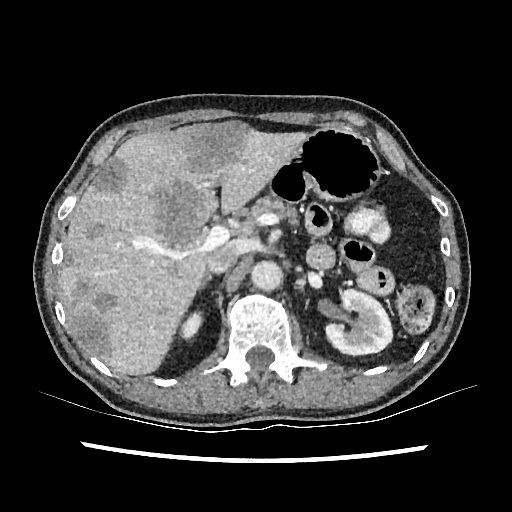 Image size 512x512; CT
kidney:
  - 184,314,199,336
  - 326,289,394,358
  - 311,278,321,287
liver:
  - 61,130,307,373
liver_lesion:
  - 93,158,125,191
  - 72,280,93,300
  - 62,253,73,267
  - 84,223,105,240
  - 175,123,251,170
  - 166,262,178,275
  - 154,182,200,242
  - 93,290,117,313
  - 71,313,110,354